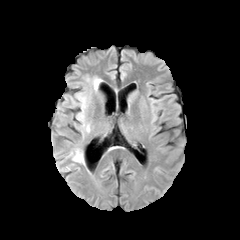
FLAIR magnetic resonance.
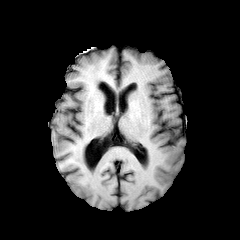
T1-weighted MRI.
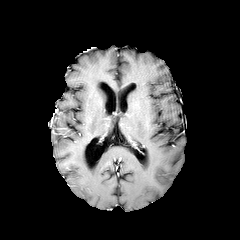
Post-contrast T1-weighted MRI.
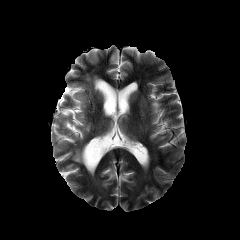
T2-weighted MR image.
Edema: [x1=87, y1=77, x2=102, y2=94], [x1=67, y1=148, x2=84, y2=163], [x1=70, y1=91, x2=90, y2=139].